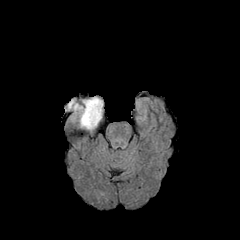
FLAIR MR.
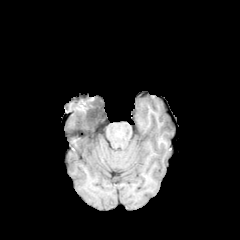
T1-weighted MR image.
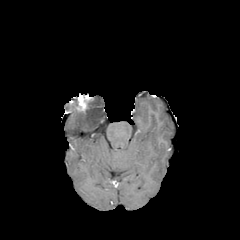
Post-contrast T1-weighted MR image.
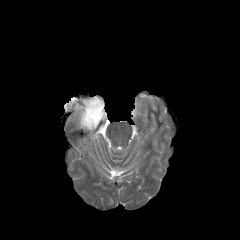
T2-weighted MRI.
Brain.
Enhancing tumor = l=79, t=99, r=89, b=108.
Edema = l=76, t=113, r=101, b=130; l=90, t=97, r=103, b=113.
Non-enhancing tumor core = l=69, t=97, r=102, b=121.